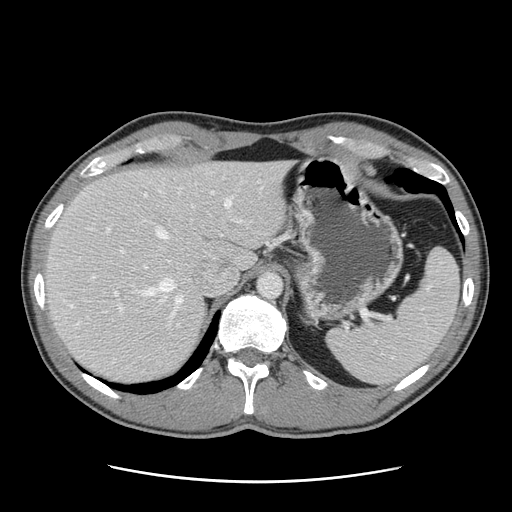 CT slice | Abdomen | Image size 512x512

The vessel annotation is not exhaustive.
• hepatic vessel (most prominent 15 of 19): (left=170, top=296, right=182, bottom=318), (left=119, top=305, right=121, bottom=311), (left=235, top=220, right=241, bottom=221), (left=91, top=275, right=94, bottom=278), (left=160, top=297, right=165, bottom=301), (left=156, top=227, right=166, bottom=237), (left=114, top=292, right=117, bottom=295), (left=143, top=279, right=174, bottom=294), (left=178, top=188, right=179, bottom=191), (left=144, top=193, right=146, bottom=196), (left=121, top=250, right=123, bottom=252), (left=211, top=191, right=213, bottom=193), (left=107, top=228, right=109, bottom=231), (left=69, top=304, right=73, bottom=306), (left=224, top=198, right=230, bottom=207)